FLAIR MRI.
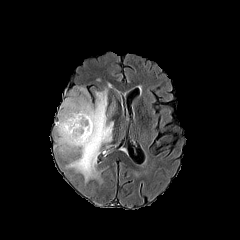
T1-weighted MR image.
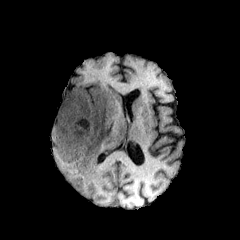
Post-contrast T1-weighted MR.
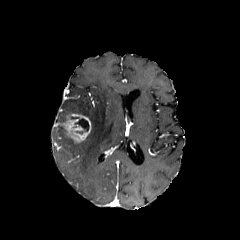
T2-weighted MR.
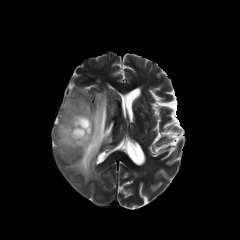
enhancing tumor: [54, 113, 91, 143] | non-enhancing tumor core: [74, 118, 89, 131] | edema: [53, 83, 113, 183]